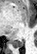 Hippocampus, Magnetic resonance
Posterior hippocampus: bounding box box(10, 40, 23, 47).